FLAIR MR image.
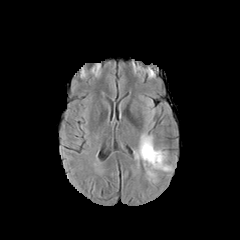
T1-weighted MR.
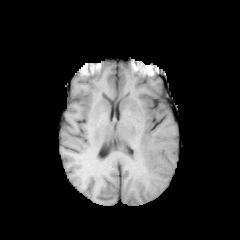
Post-contrast T1-weighted magnetic resonance.
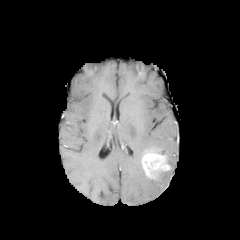
T2-weighted MR.
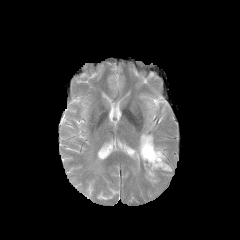
Head
Enhancing tumor: bounding box (x1=139, y1=147, x2=171, y2=179).
Edema: bounding box (x1=132, y1=123, x2=165, y2=168).